Slice 472/841, CT, 512x512 px, Abdomen 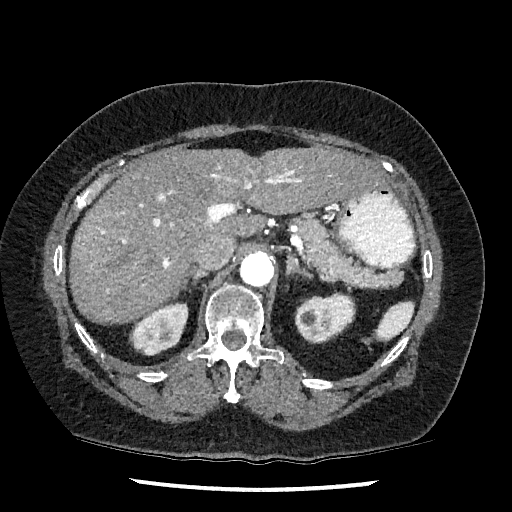

Kidney: bounding box <bbox>133, 304, 187, 354</bbox>, <bbox>297, 294, 354, 341</bbox>.
Liver: bounding box <bbox>70, 148, 385, 322</bbox>.